CT slice | Image size 512x512 | Image width 460 mm

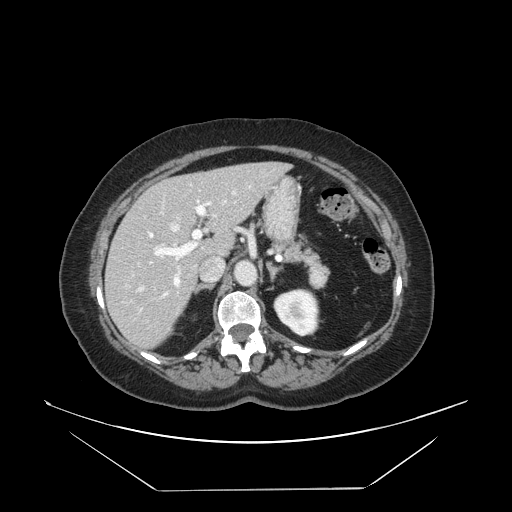

{"pancreas": ["<bbox>272, 239, 331, 290</bbox>"]}